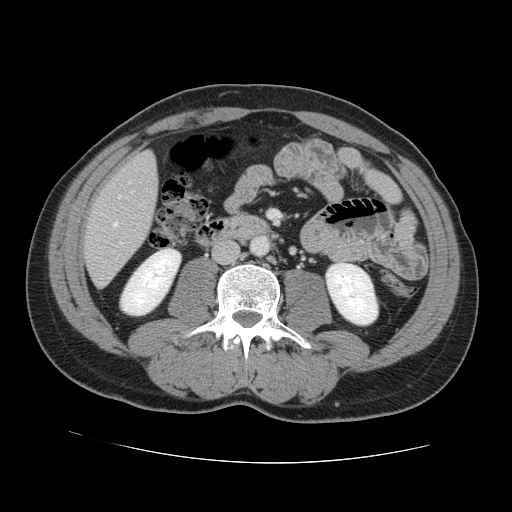
CT slice

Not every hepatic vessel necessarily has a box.
5 hepatic vessel regions appear at 128, 181, 130, 183; 131, 191, 133, 192; 113, 222, 117, 226; 141, 202, 143, 203; 118, 195, 120, 198.